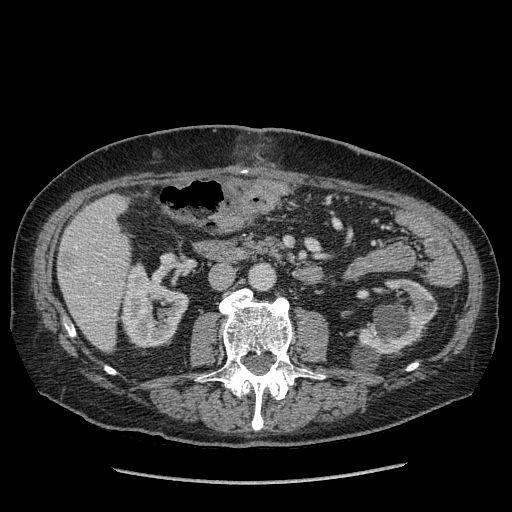
Liver; CT
hepatic_lesion:
  - left=64, top=255, right=78, bottom=266
kidney:
  - left=361, top=290, right=368, bottom=298
  - left=359, top=279, right=437, bottom=353
  - left=122, top=264, right=187, bottom=346
liver:
  - left=58, top=194, right=130, bottom=351